FLAIR MR.
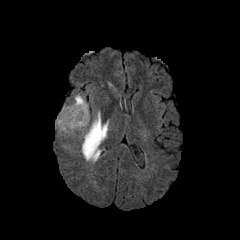
T1-weighted MR.
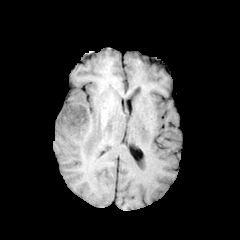
Post-contrast T1-weighted MR.
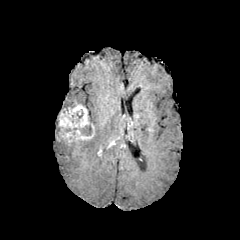
T2-weighted magnetic resonance.
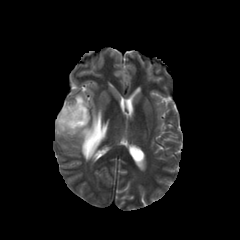
Head. 240x240.
The enhancing tumor is located at (58, 105, 94, 139). The non-enhancing tumor core appears at (79, 125, 91, 136). 4 edema regions are bounded by (62, 93, 90, 121), (62, 144, 73, 152), (55, 117, 76, 136), (79, 110, 109, 163).